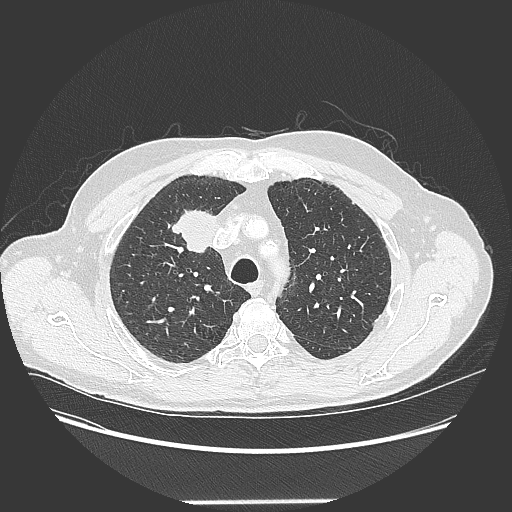
Chest | Computed tomography
Annotated regions:
- lung tumor: l=172, t=209, r=218, b=252